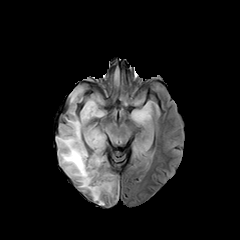
FLAIR MR image.
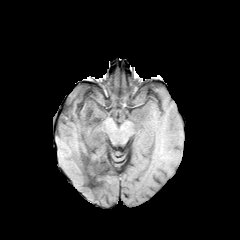
T1-weighted MR image.
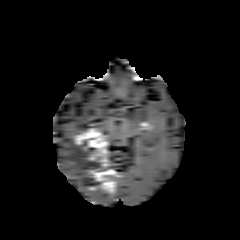
Post-contrast T1-weighted magnetic resonance.
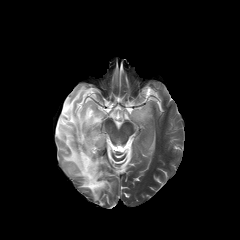
T2-weighted MRI.
Head
Enhancing tumor: bounding box 90:169:113:191, 76:128:107:165.
Non-enhancing tumor core: bounding box 104:176:114:193, 86:119:95:125, 79:140:115:177, 88:178:100:188.
Edema: bounding box 90:190:105:204, 56:85:104:189, 130:102:151:123.